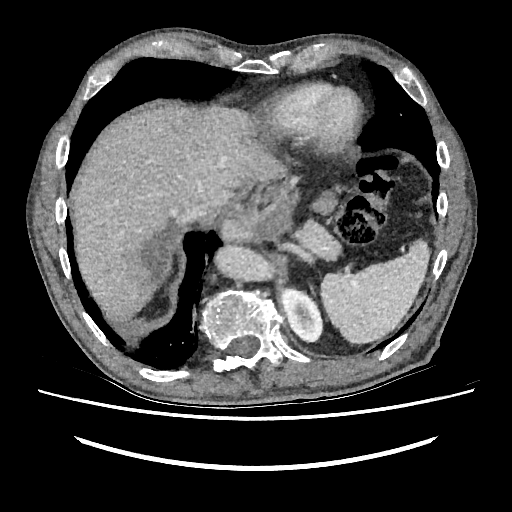

CT, Liver, 512x512 px
2 liver lesion regions are bounded by (x1=243, y1=136, x2=264, y2=148), (x1=125, y1=219, x2=176, y2=295). The kidney appears at (x1=282, y1=289, x2=321, y2=341). The liver is bounded by (x1=73, y1=107, x2=286, y2=322).